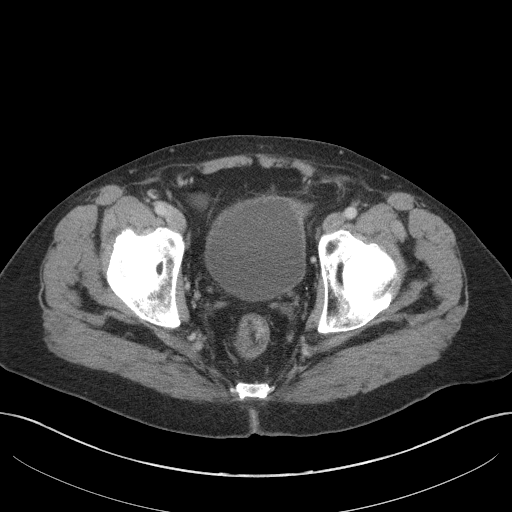

CT image

urinary bladder: <box>205,200,303,300</box>